Slice 47 of 86. CT scan slice. Liver.

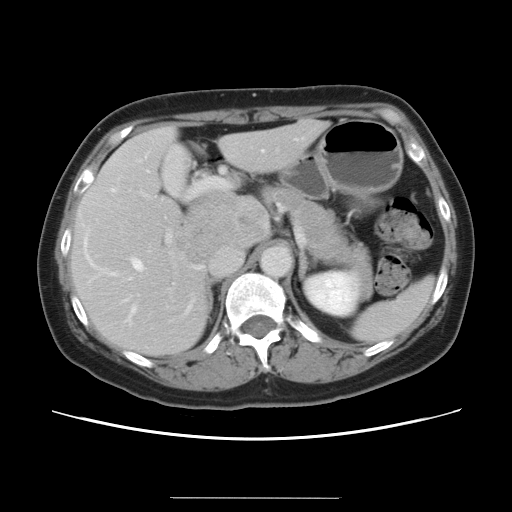 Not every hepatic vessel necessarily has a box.
Principal 15 of 19 hepatic vessel regions: bounding box box=[142, 194, 146, 196]; box=[132, 260, 142, 270]; box=[122, 299, 127, 302]; box=[88, 259, 94, 266]; box=[125, 307, 135, 324]; box=[166, 234, 170, 242]; box=[186, 305, 190, 311]; box=[112, 189, 115, 191]; box=[129, 277, 131, 279]; box=[187, 184, 200, 198]; box=[261, 150, 263, 152]; box=[195, 266, 202, 269]; box=[84, 239, 86, 254]; box=[205, 178, 228, 187]; box=[108, 272, 114, 275].
Liver tumor: bounding box box=[175, 192, 265, 263].